MR 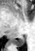

<segmentation>
  <posterior_hippocampus>[13, 36, 24, 46]</posterior_hippocampus>
</segmentation>